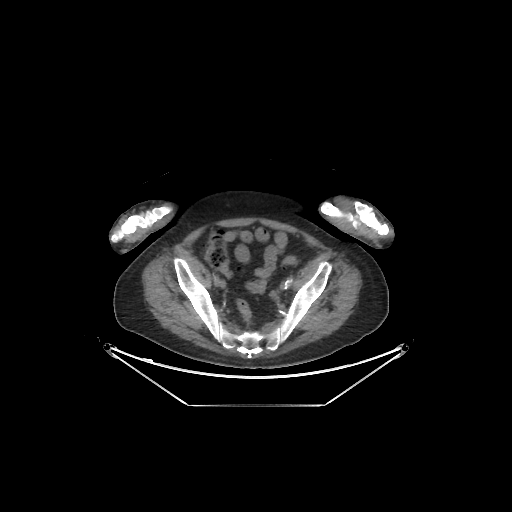

Image size 512x512 | CT scan slice
4 bone regions appear at <bbox>321, 201, 388, 236</bbox>, <bbox>266, 262, 331, 350</bbox>, <bbox>174, 258, 264, 357</bbox>, <bbox>111, 207, 171, 241</bbox>.